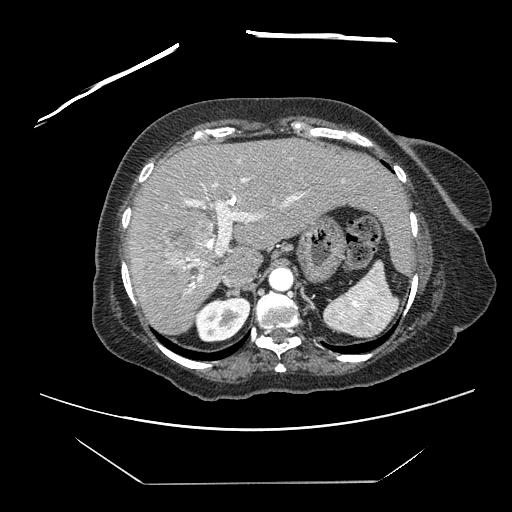

CT slice | Abdomen
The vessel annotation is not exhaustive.
Findings:
* liver tumor: box=[163, 213, 214, 265]
* hepatic vessel: box=[198, 276, 202, 280]; box=[185, 199, 204, 207]; box=[183, 266, 190, 268]; box=[242, 178, 246, 181]; box=[282, 193, 303, 205]; box=[196, 262, 200, 263]; box=[213, 183, 217, 186]; box=[215, 201, 261, 253]